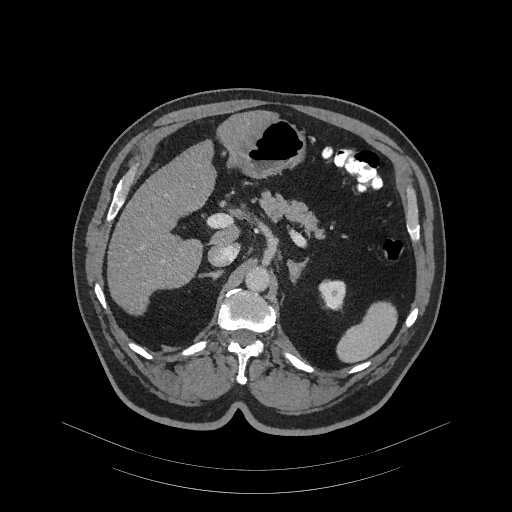
CT image
Annotated regions:
• pancreas: l=259, t=190, r=325, b=238